FLAIR MR image.
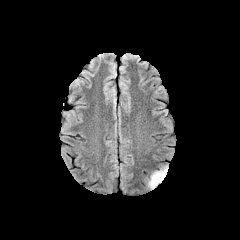
T1-weighted magnetic resonance.
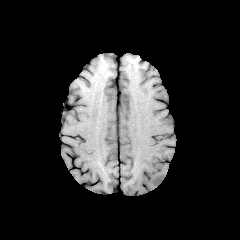
Post-contrast T1-weighted MRI.
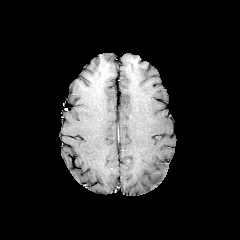
T2-weighted MRI.
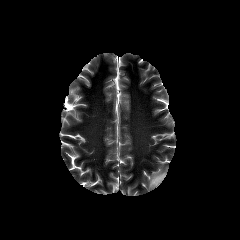
The edema lies within box=[146, 165, 168, 187].